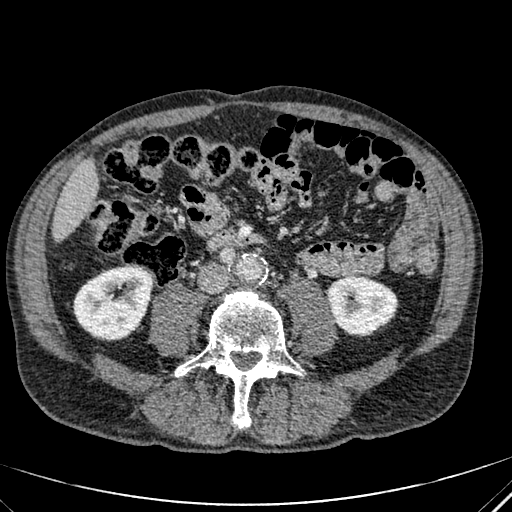 CT slice. Liver.
Liver — [53,161,98,239].
Kidney — [328,277,396,333], [74,267,151,338].